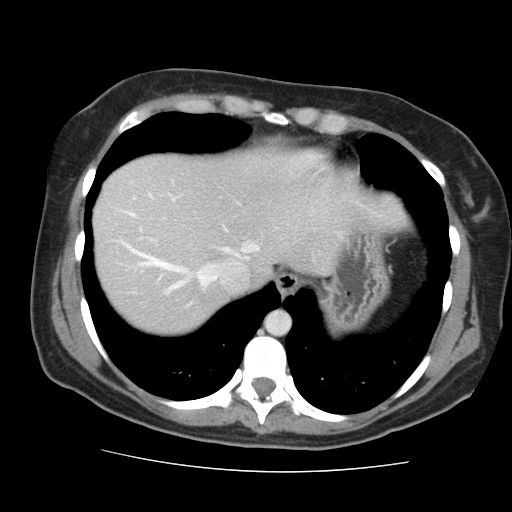

CT scan slice.
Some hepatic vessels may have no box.
Annotated regions:
- hepatic vessel: 252,247,256,249; 210,277,214,280; 243,248,248,251; 171,282,183,288; 195,272,209,285; 124,244,181,270